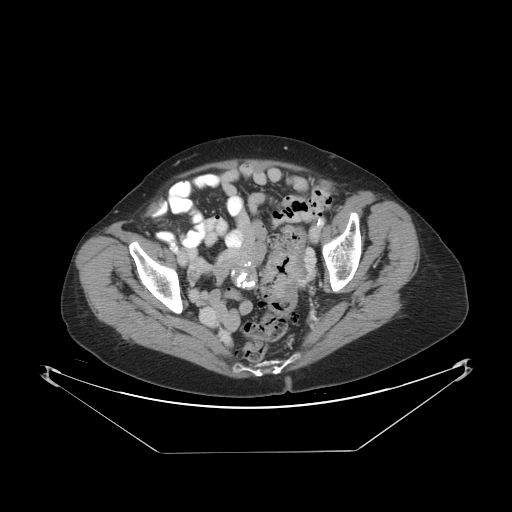
CT image; 512x512
colon_tumor:
  - 259:250:297:317